Field of view 400x400 mm; Abdomen; CT slice
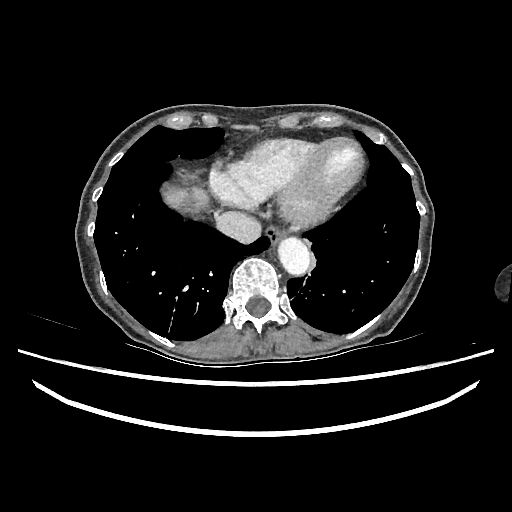

<segmentation>
  <liver>left=165, top=186, right=207, bottom=207</liver>
</segmentation>